CT scan slice. Slice index 23. Abdomen.

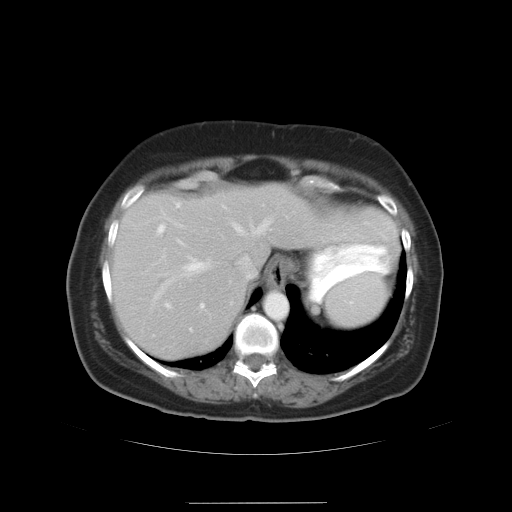

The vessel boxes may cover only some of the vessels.
14 hepatic vessel regions appear at region(222, 205, 225, 208); region(179, 225, 181, 226); region(152, 253, 164, 264); region(175, 202, 181, 207); region(164, 302, 171, 308); region(177, 239, 184, 245); region(156, 211, 170, 235); region(152, 255, 213, 306); region(199, 303, 203, 308); region(231, 222, 244, 234); region(247, 272, 252, 277); region(241, 257, 249, 266); region(190, 328, 191, 331); region(255, 222, 267, 231).